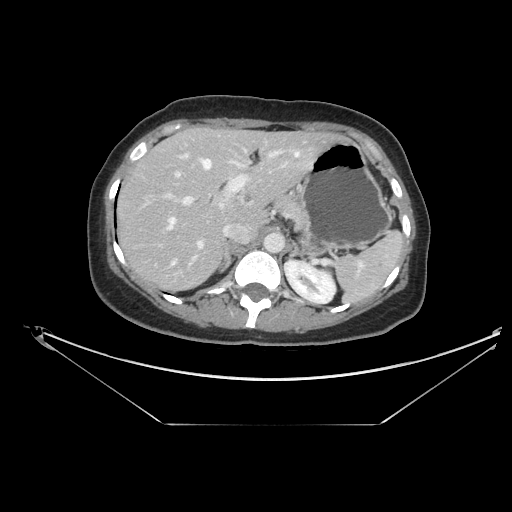 CT image, Image size 512x512
Segmented structures:
• pancreas: 276,195,307,226